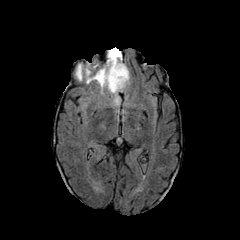
FLAIR MR image.
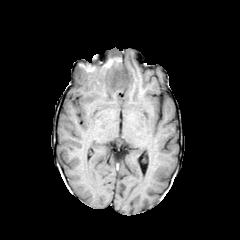
T1-weighted magnetic resonance of the same slice.
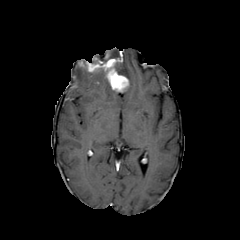
Post-contrast T1-weighted MR.
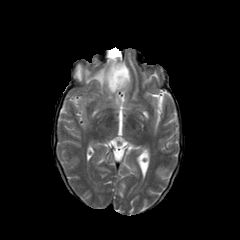
T2-weighted MR of the same slice.
Head, 240x240 px
• edema: bbox(74, 64, 122, 108); bbox(116, 62, 130, 77)
• non-enhancing tumor core: bbox(84, 68, 105, 77); bbox(91, 56, 106, 65); bbox(109, 47, 120, 58); bbox(114, 64, 129, 80)
• enhancing tumor: bbox(79, 50, 129, 91)